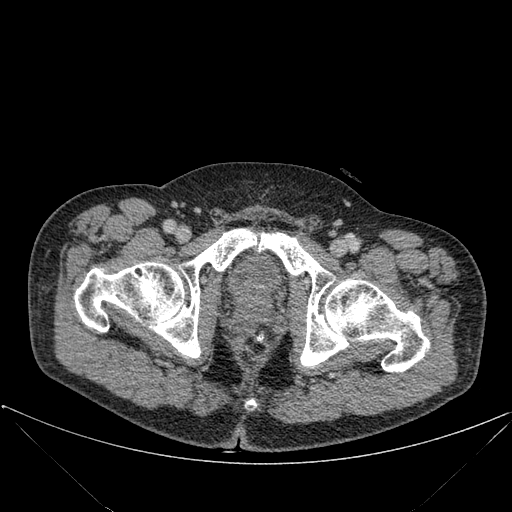

Image size 512x512, CT scan slice

Bone: rect(246, 399, 255, 408); rect(74, 229, 257, 358); rect(258, 233, 429, 371).